512x512 | CT scan slice | Slice 350/588 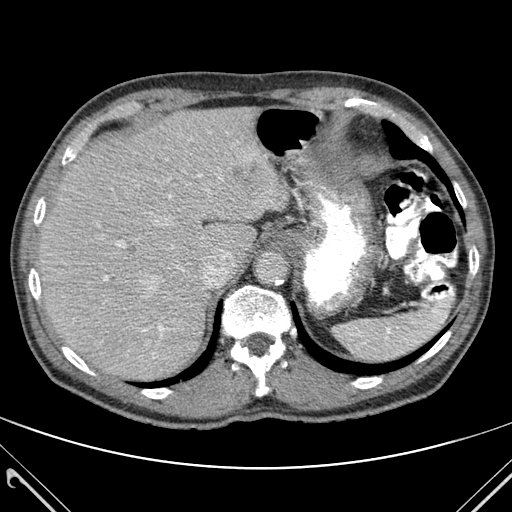

11 bone regions appear at x1=29 y1=269 x2=40 y2=298, x1=34 y1=199 x2=44 y2=224, x1=469 y1=247 x2=478 y2=273, x1=63 y1=148 x2=74 y2=163, x1=455 y1=184 x2=465 y2=206, x1=62 y1=347 x2=93 y2=374, x1=142 y1=388 x2=170 y2=398, x1=353 y1=377 x2=381 y2=388, x1=223 y1=286 x2=290 y2=395, x1=419 y1=332 x2=450 y2=361, x1=414 y1=132 x2=431 y2=149. The liver is bounded by x1=39 y1=107 x2=284 y2=380. 3 lung regions appear at x1=382 y1=121 x2=458 y2=207, x1=146 y1=309 x2=219 y2=386, x1=293 y1=306 x2=436 y2=374. The liver lesion is bounded by x1=233 y1=167 x2=241 y2=177.